CT scan slice.

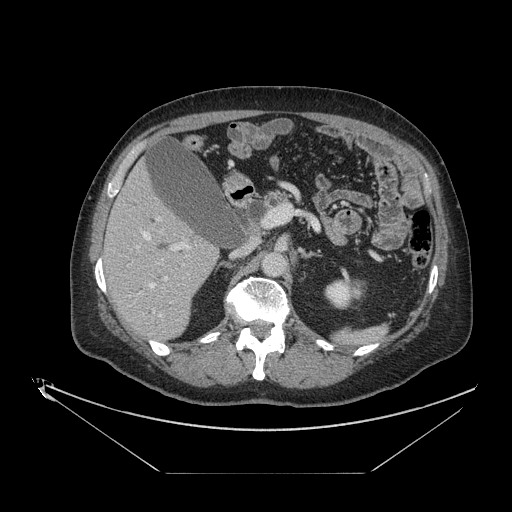

<segmentation>
  <pancreas>[265,190,286,208]</pancreas>
</segmentation>